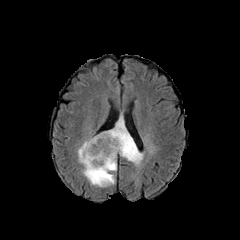
FLAIR MR.
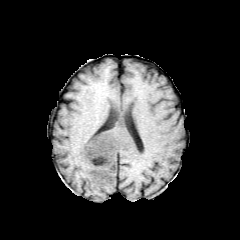
T1-weighted MRI.
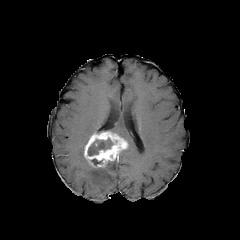
Post-contrast T1-weighted magnetic resonance.
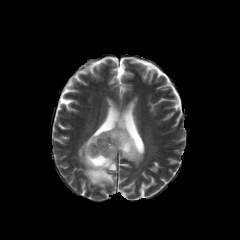
Same slice, T2-weighted MR.
The non-enhancing tumor core is located at 88:138:110:155. The enhancing tumor is located at 83:130:129:168. 2 edema regions are bounded by 109:111:144:166, 77:136:116:187.